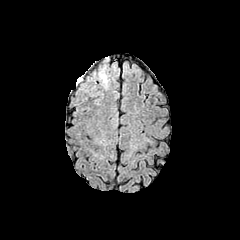
FLAIR MR image.
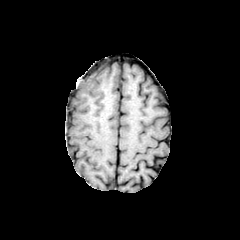
Same slice, T1-weighted MR.
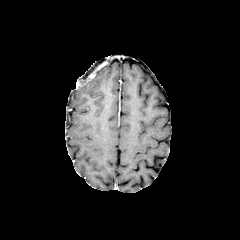
Same slice, post-contrast T1-weighted magnetic resonance.
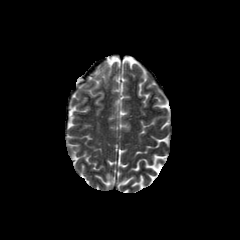
Same slice, T2-weighted MR.
Head
edema: bbox(94, 64, 110, 82)